CT slice 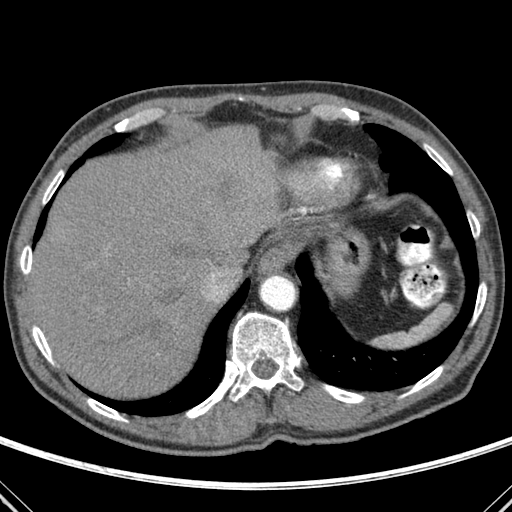
liver:
  - [30, 125, 279, 398]
lung:
  - [295, 124, 476, 390]
  - [61, 134, 126, 184]
  - [36, 196, 54, 240]
  - [77, 279, 249, 415]
bone:
  - [468, 212, 479, 237]
  - [323, 385, 364, 403]
  - [473, 282, 486, 321]
  - [425, 145, 452, 174]
  - [42, 170, 63, 203]
  - [186, 312, 302, 418]
  - [87, 398, 126, 421]
  - [20, 246, 32, 274]
  - [32, 326, 52, 362]
  - [406, 366, 442, 394]